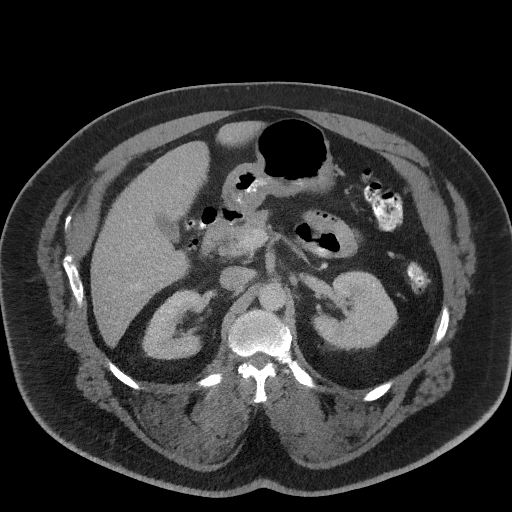

512x512 px | CT scan slice
pancreas: <bbox>204, 211, 268, 253</bbox>